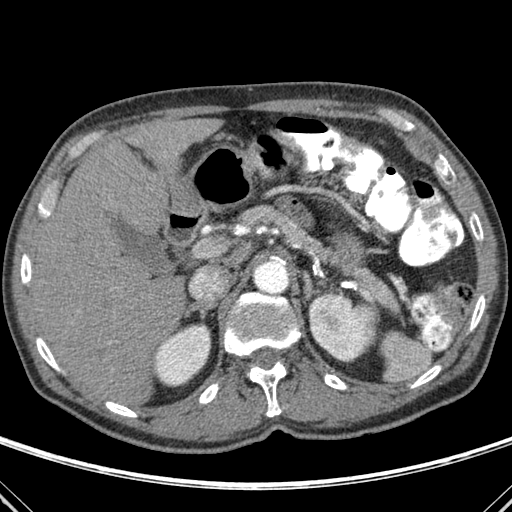
512x512 | CT slice | Abdomen

• kidney: bbox(157, 326, 209, 384); bbox(310, 295, 371, 360)
• bone: bbox(224, 289, 300, 356); bbox(324, 374, 346, 389); bbox(36, 338, 59, 370); bbox(38, 203, 50, 217); bbox(411, 365, 440, 388); bbox(199, 383, 218, 403); bbox(106, 403, 136, 417); bbox(247, 362, 286, 416); bbox(469, 213, 483, 240); bbox(440, 156, 454, 181); bbox(470, 295, 484, 330); bbox(20, 254, 31, 283)
• liver: bbox(33, 119, 223, 405)